CT 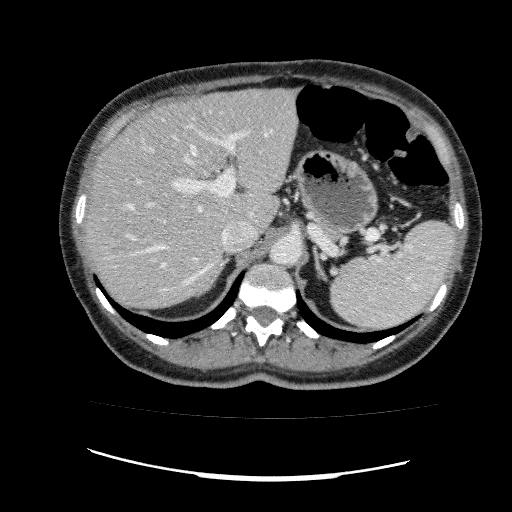 <segmentation>
  <liver><box>83,87,298,309</box></liver>
</segmentation>